Prostate. Field of view 232 mm wide, 4.00 mm slice spacing.
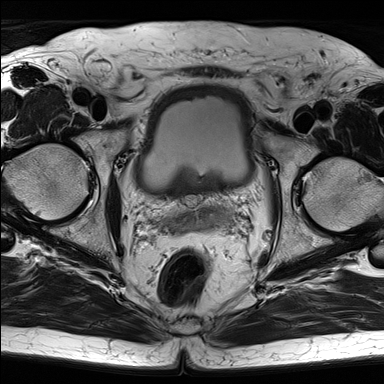
T2-weighted MR image.
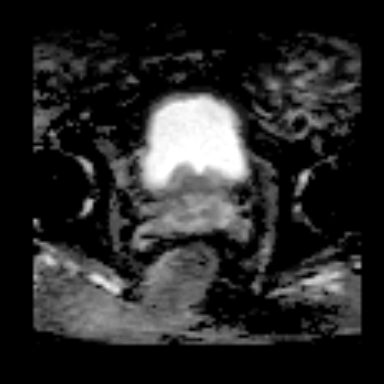
ADC MR image.
prostate transition zone: <bbox>177, 176, 220, 226</bbox>